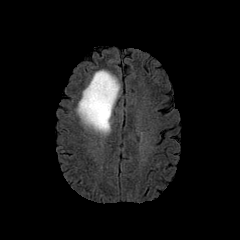
FLAIR magnetic resonance.
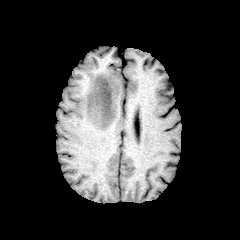
Same slice, T1-weighted MR image.
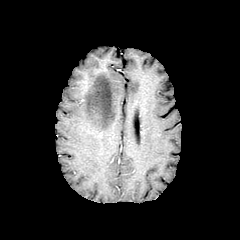
Post-contrast T1-weighted MR image of the same slice.
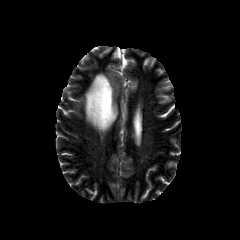
T2-weighted MRI.
Image size 240x240.
Edema: bounding box box=[76, 70, 120, 136].